Head.
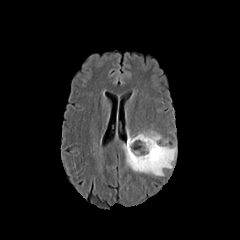
FLAIR MR image.
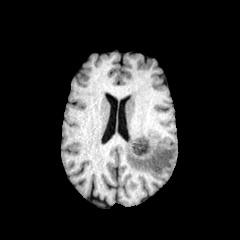
T1-weighted MR image.
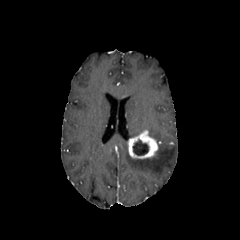
Post-contrast T1-weighted MR image.
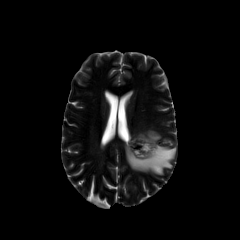
T2-weighted MRI.
Segmented structures:
• non-enhancing tumor core: box(132, 140, 148, 155)
• edema: box(124, 129, 176, 174)
• enhancing tumor: box(128, 130, 159, 158)